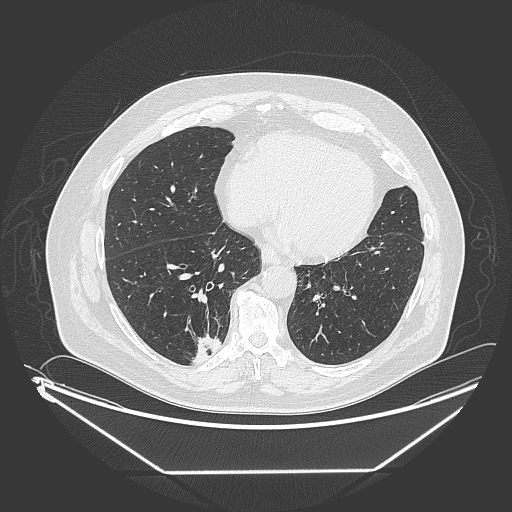 Computed tomography, Image size 512x512
The lung tumor is bounded by box(190, 332, 221, 364).